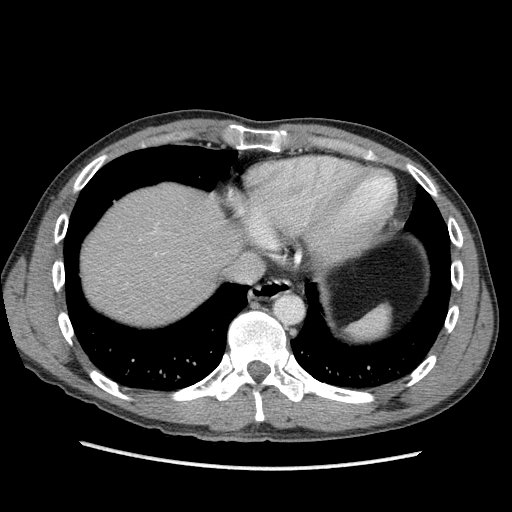
CT image | 512x512
liver:
  - box=[80, 183, 251, 326]